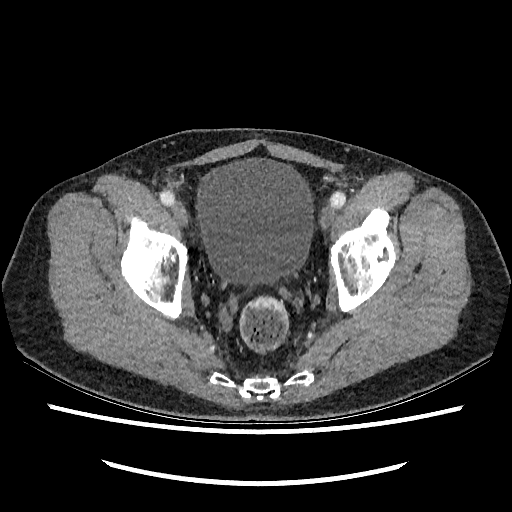
Image size 512x512; CT slice; Lower abdomen
The urinary bladder lies within bbox(195, 157, 314, 286).